Slice index 495, CT image, 512x512 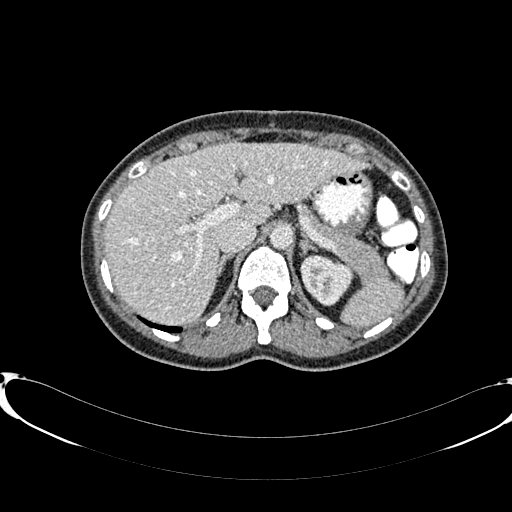

liver:
  - [x1=104, y1=143, x2=368, y2=324]
kidney:
  - [x1=302, y1=257, x2=349, y2=303]